Brain
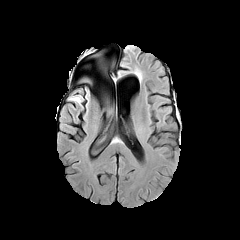
FLAIR MR image.
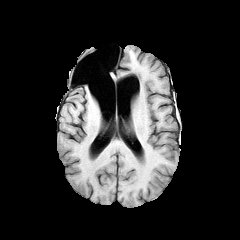
T1-weighted MR image.
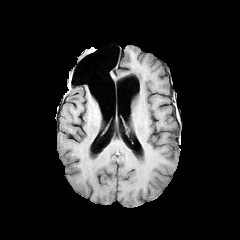
Post-contrast T1-weighted MRI of the same slice.
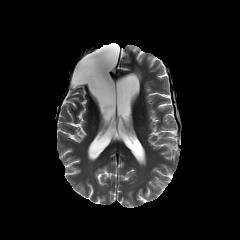
Same slice, T2-weighted MR.
edema:
  - bbox(68, 94, 83, 104)